CT; Slice index 21; Image width 475 mm; Abdomen 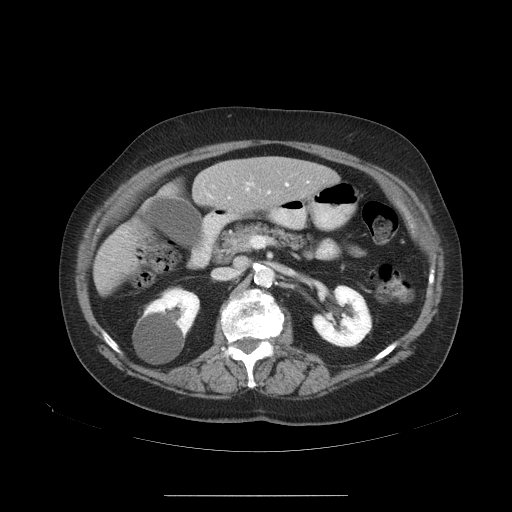
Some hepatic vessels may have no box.
hepatic vessel: rect(206, 194, 211, 198); rect(285, 183, 286, 185); rect(267, 191, 269, 193); rect(246, 182, 252, 190)